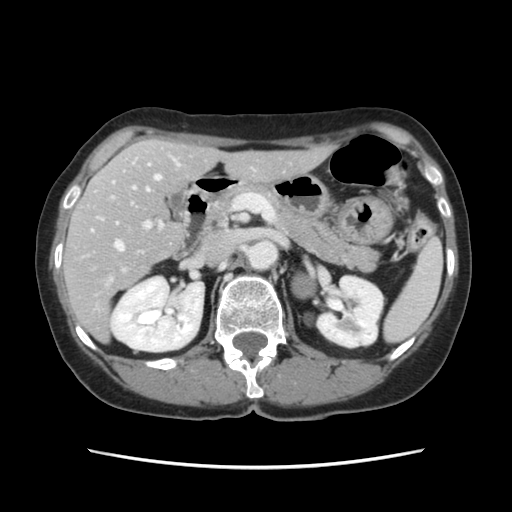

512x512 px. CT scan slice.
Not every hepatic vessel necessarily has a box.
Hepatic vessel: bounding box x1=147, y1=188, x2=148, y2=190; x1=155, y1=175, x2=160, y2=179; x1=115, y1=241, x2=123, y2=250; x1=111, y1=197, x2=113, y2=198; x1=132, y1=186, x2=135, y2=188; x1=172, y1=158, x2=179, y2=166.